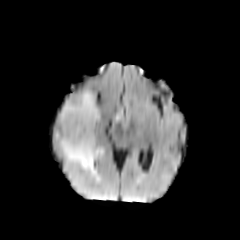
FLAIR MR image.
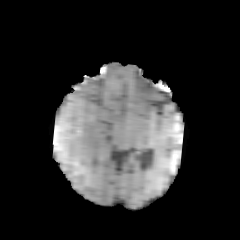
T1-weighted MR image of the same slice.
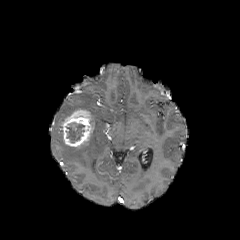
Post-contrast T1-weighted MRI of the same slice.
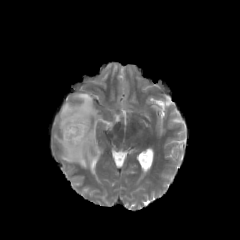
Same slice, T2-weighted MRI.
Head
The enhancing tumor is located at left=61, top=109, right=94, bottom=147. The non-enhancing tumor core is at left=66, top=123, right=85, bottom=143. The edema is at left=54, top=93, right=102, bottom=170.